240x240 px, Brain
FLAIR MRI.
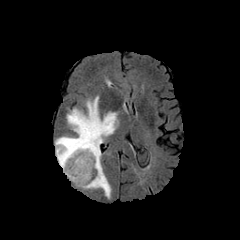
T1-weighted MR.
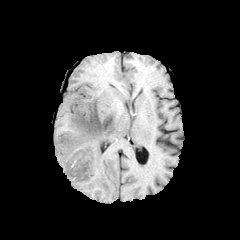
Post-contrast T1-weighted MRI.
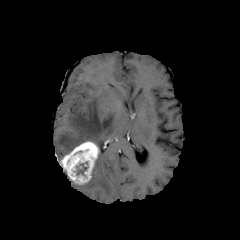
T2-weighted magnetic resonance.
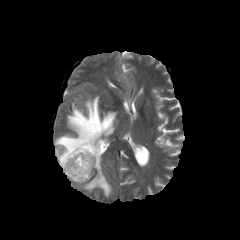
Enhancing tumor: bounding box <box>60,141,99,185</box>.
Edema: bounding box <box>81,151,112,198</box>, <box>55,96,118,164</box>.